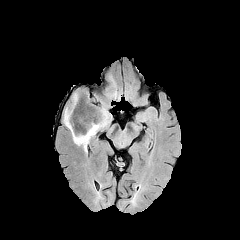
FLAIR MR image.
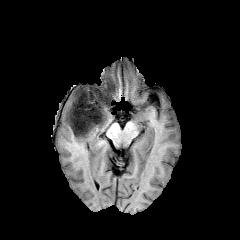
T1-weighted MR.
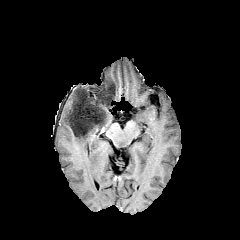
Same slice, post-contrast T1-weighted MR.
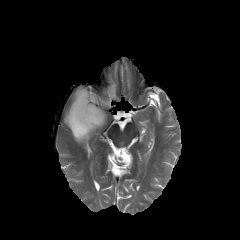
Same slice, T2-weighted MRI.
non-enhancing_tumor_core:
  - <box>108,82,115,98</box>
  - <box>74,100,105,137</box>
  - <box>97,96,108,106</box>
edema:
  - <box>63,104,109,149</box>